CT scan slice; Slice 644 of 689 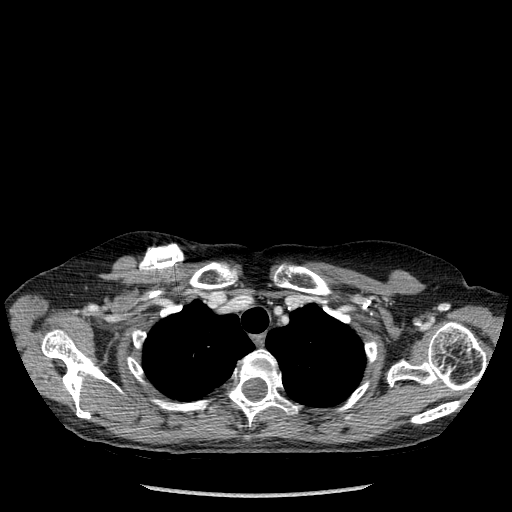 * lung: x1=142 y1=300 x2=268 y2=400, x1=265 y1=304 x2=365 y2=407
* bone: x1=41 y1=329 x2=122 y2=418, x1=127 y1=357 x2=143 y2=381, x1=322 y1=300 x2=350 y2=322, x1=226 y1=349 x2=299 y2=426, x1=339 y1=382 x2=369 y2=410, x1=157 y1=299 x2=182 y2=316, x1=365 y1=341 x2=377 y2=362, x1=411 y1=401 x2=461 y2=423, x1=387 y1=322 x2=486 y2=390, x1=132 y1=330 x2=146 y2=348, x1=152 y1=399 x2=208 y2=411, x1=189 y1=262 x2=237 y2=289, x1=274 y1=265 x2=330 y2=295